CT 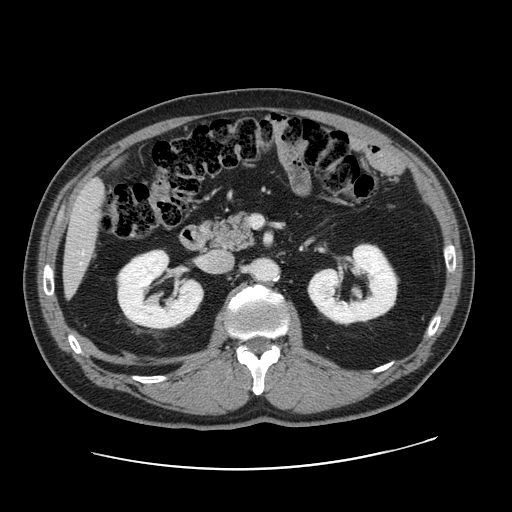

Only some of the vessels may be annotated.
Hepatic vessel = 66, 288, 71, 293; 94, 180, 102, 195; 94, 213, 98, 216.